Abdomen. Computed tomography. Slice 28 of 30.
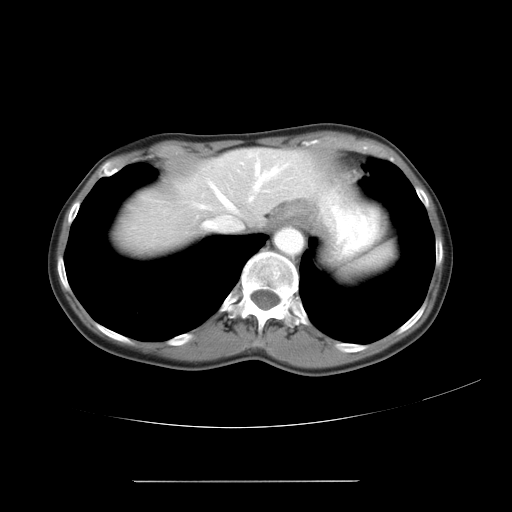

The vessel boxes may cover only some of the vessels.
4 hepatic vessel regions are located at [240,162,242,163], [247,151,292,200], [192,203,206,208], [203,181,241,229].